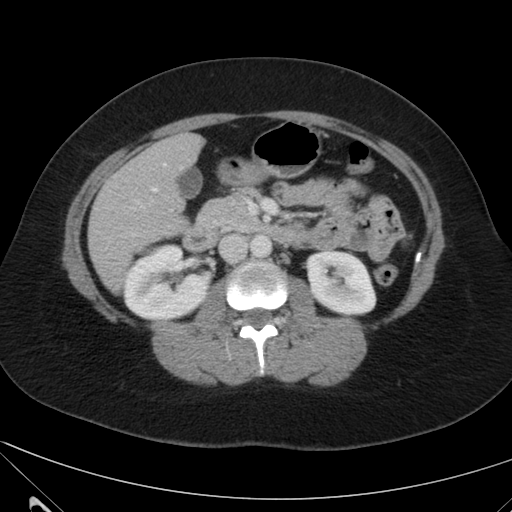
CT | Abdomen
Kidney = 310 252 374 313, 125 246 208 318.
Liver = 88 132 202 291.